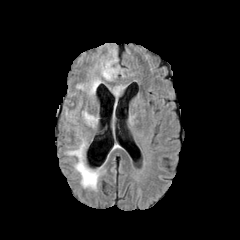
FLAIR MR.
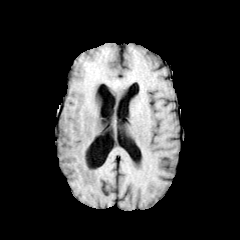
T1-weighted magnetic resonance of the same slice.
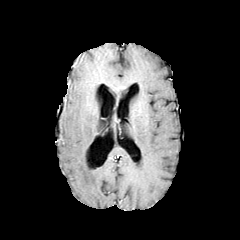
Post-contrast T1-weighted MRI of the same slice.
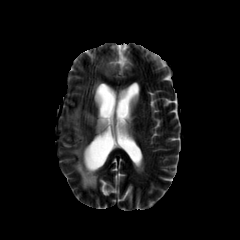
T2-weighted MR of the same slice.
Image size 240x240
6 edema regions are bounded by x1=67 y1=114 x2=77 y2=123, x1=89 y1=80 x2=101 y2=94, x1=112 y1=87 x2=124 y2=96, x1=102 y1=49 x2=118 y2=78, x1=84 y1=112 x2=97 y2=125, x1=67 y1=134 x2=101 y2=190.